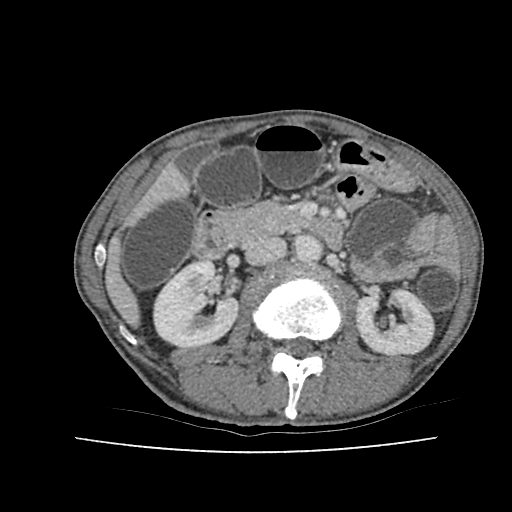

CT image; Image size 512x512
2 kidney regions appear at (left=154, top=261, right=237, bottom=346), (left=357, top=291, right=433, bottom=354). 2 liver regions appear at (left=134, top=168, right=183, bottom=218), (left=107, top=243, right=135, bottom=317).